Field of view 500 mm wide, 2.50 mm slice spacing | 512x512 px | CT image

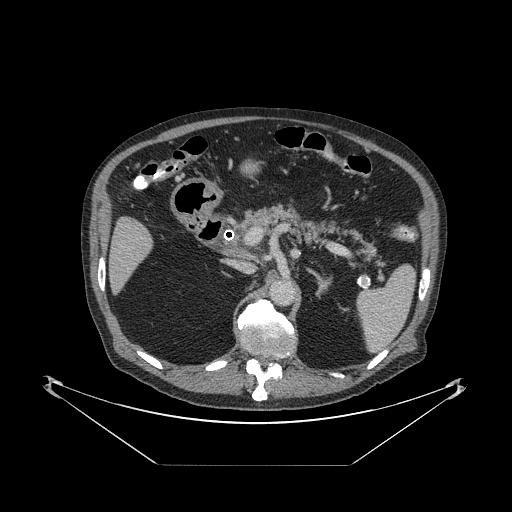 Pancreas at rect(218, 204, 375, 261).